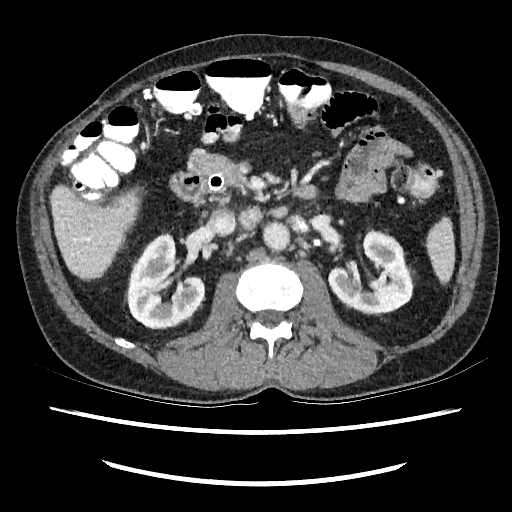 CT

2 kidney regions are bounded by bbox(329, 232, 411, 312); bbox(128, 235, 203, 327). The liver is located at bbox(50, 186, 138, 278).